CT slice | 512x512
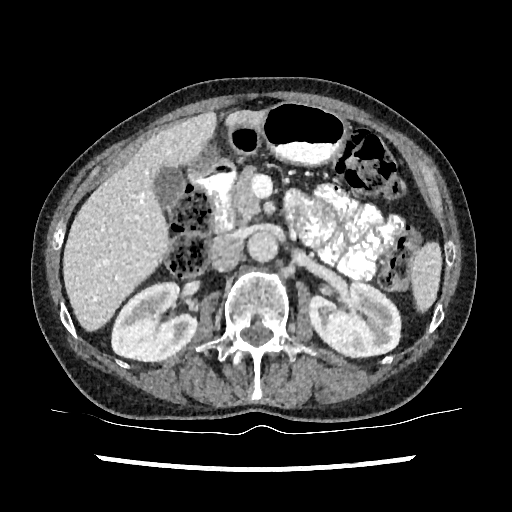 Liver at region(228, 110, 263, 126); region(64, 112, 214, 329).
Kidney at region(310, 283, 400, 356); region(112, 281, 196, 360).